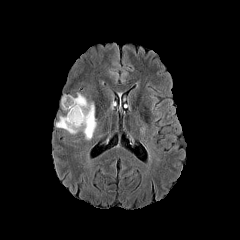
FLAIR MR image.
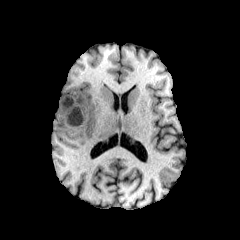
T1-weighted magnetic resonance.
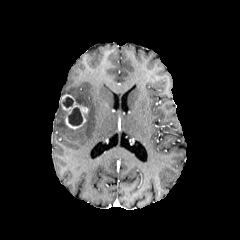
Same slice, post-contrast T1-weighted MR image.
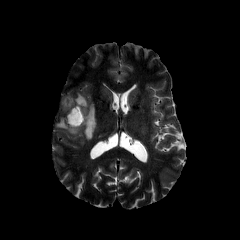
Same slice, T2-weighted MR image.
240x240 px
Edema at [x1=56, y1=92, x2=96, y2=140].
Enhancing tumor at [x1=60, y1=94, x2=88, y2=129].
Non-enhancing tumor core at [x1=68, y1=107, x2=83, y2=125], [x1=61, y1=96, x2=73, y2=108].